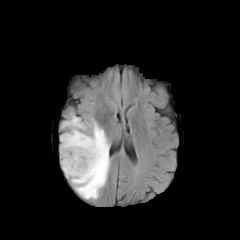
FLAIR magnetic resonance.
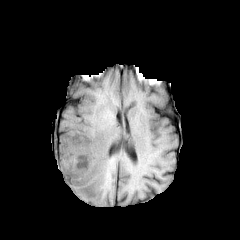
T1-weighted MRI.
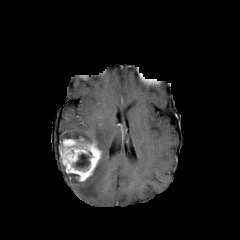
Same slice, post-contrast T1-weighted MRI.
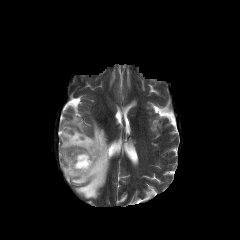
T2-weighted MR.
Head | 240x240
edema:
  - <box>60,115,109,199</box>
enhancing_tumor:
  - <box>59,136,102,182</box>
non-enhancing_tumor_core:
  - <box>75,154,89,167</box>